Slice 77/155
FLAIR MR image.
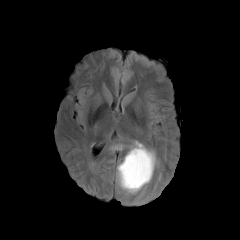
T1-weighted magnetic resonance.
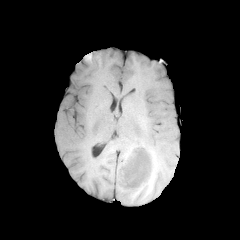
Post-contrast T1-weighted MR.
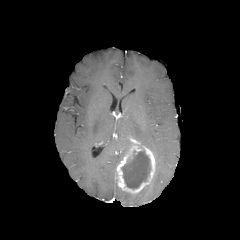
T2-weighted MR image.
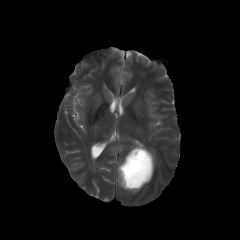
Segmented structures:
• enhancing tumor: bbox=[115, 146, 156, 193]
• non-enhancing tumor core: bbox=[121, 150, 150, 189]
• edema: bbox=[129, 139, 144, 148]; bbox=[147, 147, 159, 166]